Slice 31 of 53. 512x512 px. Abdomen. CT scan slice. Image width 475 mm.
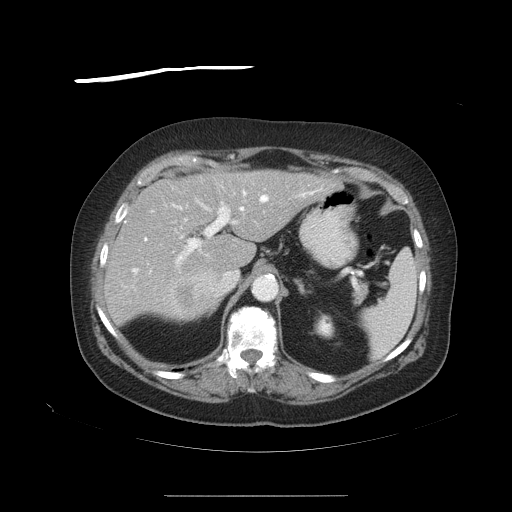 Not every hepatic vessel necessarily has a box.
[15/21] hepatic vessel: {"x1": 172, "y1": 204, "x2": 181, "y2": 209}, {"x1": 220, "y1": 186, "x2": 222, "y2": 188}, {"x1": 240, "y1": 207, "x2": 242, "y2": 211}, {"x1": 230, "y1": 195, "x2": 232, "y2": 196}, {"x1": 259, "y1": 195, "x2": 267, "y2": 202}, {"x1": 174, "y1": 238, "x2": 201, "y2": 265}, {"x1": 132, "y1": 269, "x2": 137, "y2": 273}, {"x1": 298, "y1": 186, "x2": 322, "y2": 197}, {"x1": 204, "y1": 202, "x2": 237, "y2": 237}, {"x1": 144, "y1": 238, "x2": 146, "y2": 240}, {"x1": 242, "y1": 191, "x2": 245, "y2": 195}, {"x1": 149, "y1": 270, "x2": 150, "y2": 273}, {"x1": 196, "y1": 200, "x2": 210, "y2": 210}, {"x1": 179, "y1": 235, "x2": 182, "y2": 238}, {"x1": 218, "y1": 271, "x2": 237, "y2": 294} | liver tumor: {"x1": 172, "y1": 275, "x2": 211, "y2": 315}